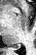 MRI. Image size 36x55.

posterior hippocampus: region(13, 45, 20, 48)